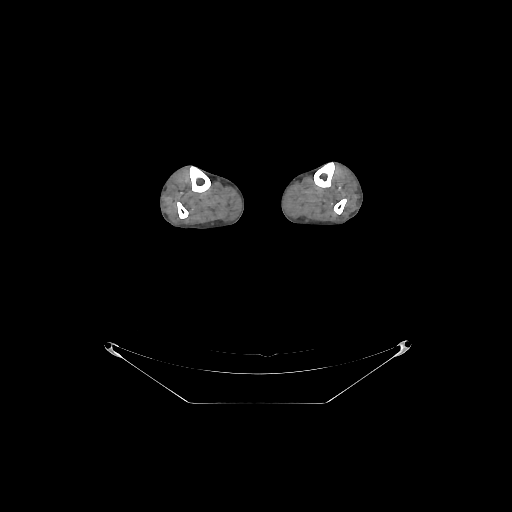 CT image. bone:
  - box=[314, 162, 334, 187]
  - box=[177, 202, 188, 218]
  - box=[334, 199, 346, 214]
  - box=[189, 166, 210, 192]